FLAIR MR.
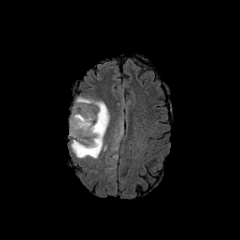
T1-weighted MRI.
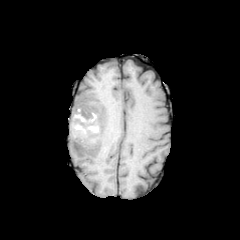
Post-contrast T1-weighted MR image.
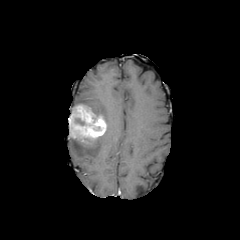
T2-weighted MR image.
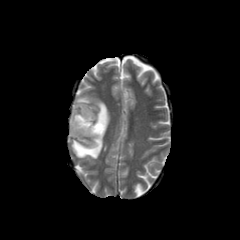
Brain
2 edema regions are located at 76 97 110 128, 71 132 106 159. The enhancing tumor is at 69 104 106 143.